Computed tomography, 512x512 px 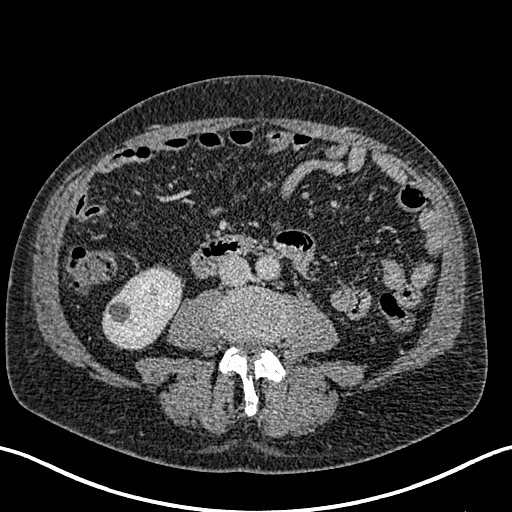
The kidney appears at box=[103, 269, 180, 348].